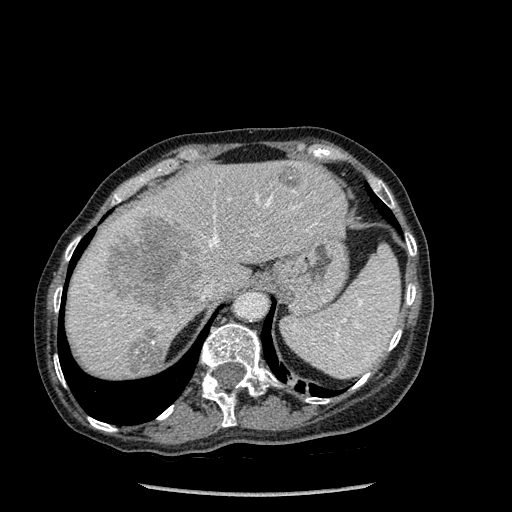 Computed tomography; Image size 512x512
The liver is located at left=66, top=160, right=348, bottom=379. 3 focal liver lesion regions are bounded by left=279, top=166, right=299, bottom=188; left=128, top=328, right=164, bottom=372; left=101, top=214, right=204, bottom=310. 13 bone regions are bounded by left=54, top=355, right=65, bottom=386; left=305, top=397, right=329, bottom=403; left=200, top=323, right=280, bottom=426; left=111, top=191, right=123, bottom=204; left=88, top=417, right=116, bottom=432; left=53, top=286, right=61, bottom=312; left=65, top=236, right=80, bottom=261; left=387, top=329, right=401, bottom=350; left=352, top=372, right=370, bottom=389; left=372, top=180, right=394, bottom=208; left=406, top=284, right=415, bottom=305; left=405, top=232, right=416, bottom=255; left=157, top=405, right=173, bottom=420. 4 lung regions appear at left=367, top=187, right=397, bottom=227; left=261, top=305, right=343, bottom=397; left=69, top=234, right=92, bottom=273; left=58, top=321, right=206, bottom=425.